Head | Slice 50 of 155
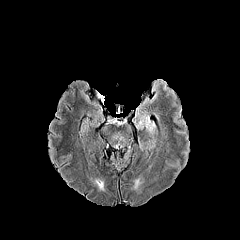
FLAIR MR image.
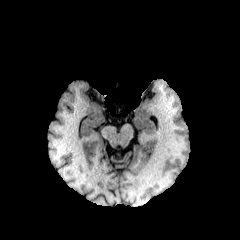
T1-weighted MR of the same slice.
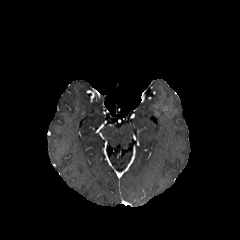
Post-contrast T1-weighted MR image of the same slice.
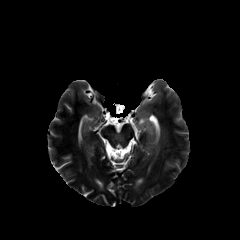
Same slice, T2-weighted MR.
The edema is at 136 117 155 134.